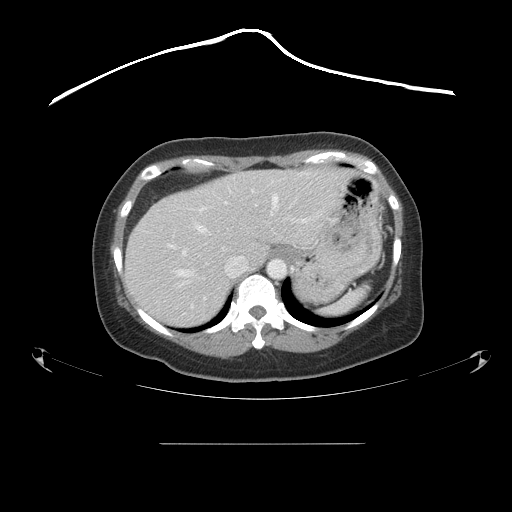
Image size 512x512, CT
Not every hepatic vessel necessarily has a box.
<segmentation partial="true">
  <hepatic_vessel shown="15" total="17">176:269:192:286, 203:297:205:299, 266:222:270:223, 272:194:277:209, 222:248:224:250, 182:249:187:255, 225:256:247:275, 292:201:294:204, 225:202:227:204, 167:244:175:249, 292:218:310:223, 251:189:253:192, 199:207:205:211, 196:226:209:234, 270:213:272:215</hepatic_vessel>
</segmentation>